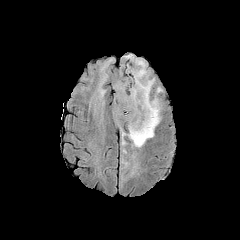
FLAIR magnetic resonance.
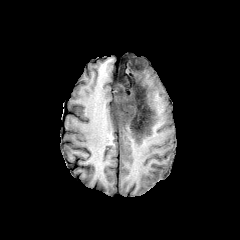
T1-weighted magnetic resonance.
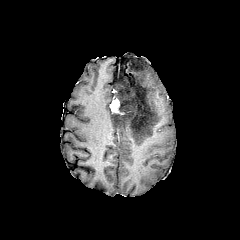
Post-contrast T1-weighted MR.
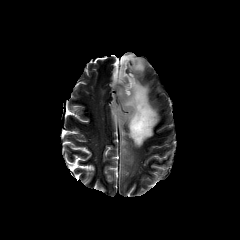
T2-weighted MR image.
240x240; Brain
The non-enhancing tumor core lies within (114,77,152,139). 2 edema regions are bounded by (122,153,135,169), (116,54,160,152). The enhancing tumor is at (112,100,122,114).